CT; Slice 18/155
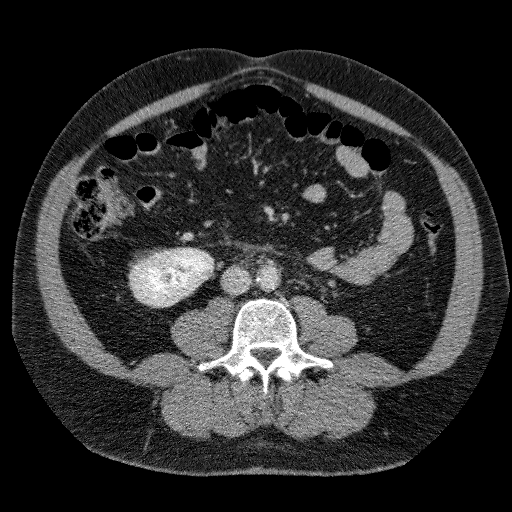 {
  "kidney": [
    "131 248 212 305"
  ]
}